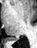
Magnetic resonance. Hippocampus.

{
  "posterior_hippocampus": [
    "(12, 38, 19, 40)"
  ]
}